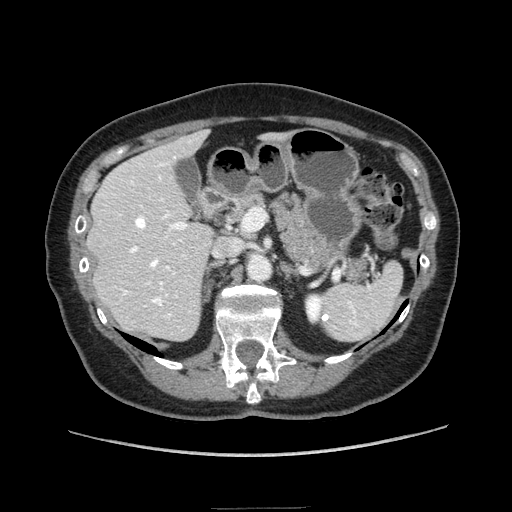
Image size 512x512. Abdomen. CT.
pancreas: left=231, top=193, right=333, bottom=268; left=346, top=260, right=365, bottom=281